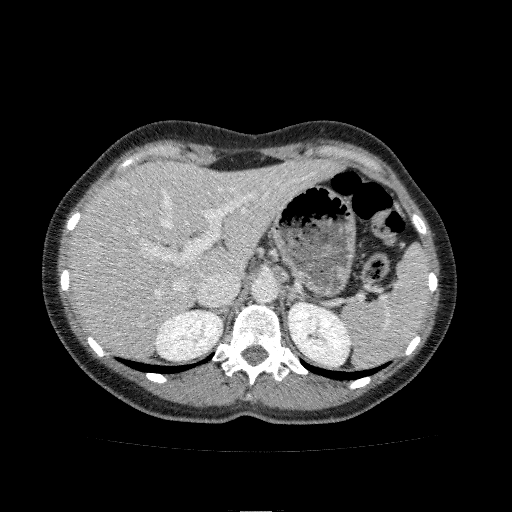 Computed tomography; 512x512
Liver: bounding box x1=68 y1=156 x2=338 y2=357.
Kidney: bounding box x1=288 y1=302 x2=350 y2=366, x1=155 y1=310 x2=222 y2=360.